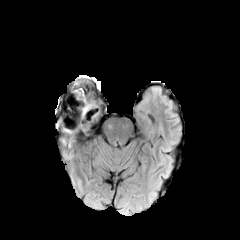
FLAIR MRI.
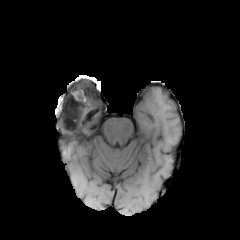
T1-weighted magnetic resonance of the same slice.
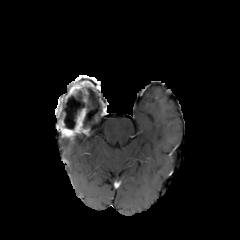
Post-contrast T1-weighted magnetic resonance.
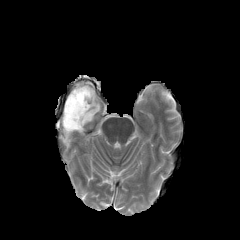
Same slice, T2-weighted MR.
Annotated regions:
- non-enhancing tumor core: (x1=63, y1=119, x2=79, y2=129), (x1=76, y1=106, x2=85, y2=118)
- enhancing tumor: (x1=75, y1=109, x2=84, y2=129), (x1=57, y1=120, x2=73, y2=135)